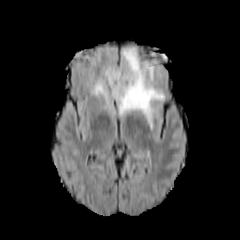
FLAIR MR image.
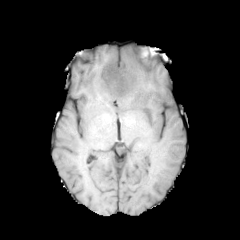
T1-weighted magnetic resonance.
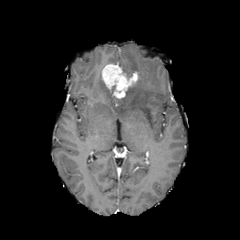
Post-contrast T1-weighted magnetic resonance of the same slice.
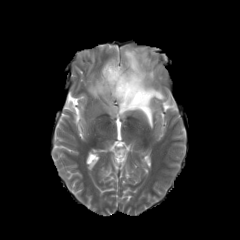
T2-weighted magnetic resonance.
Brain
The enhancing tumor is located at l=101, t=63, r=137, b=98. 2 edema regions are bounded by l=89, t=75, r=107, b=94; l=115, t=48, r=164, b=129. The non-enhancing tumor core is located at l=119, t=88, r=131, b=103.